Magnetic resonance. Hippocampus. 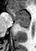

anterior hippocampus: box(10, 9, 29, 21) | posterior hippocampus: box(15, 22, 29, 29)